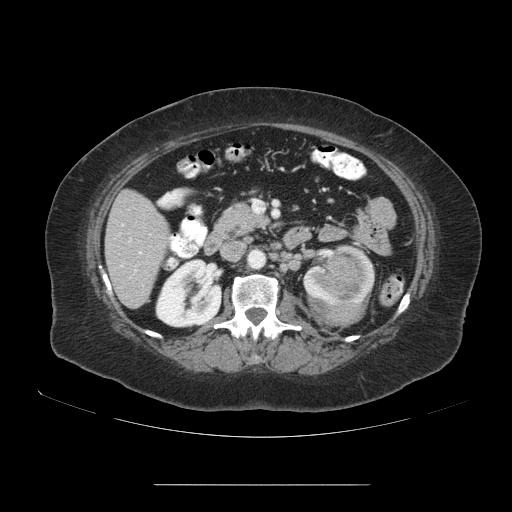

Abdomen; CT image; 512x512 px
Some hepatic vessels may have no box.
Annotated regions:
- hepatic vessel: [138, 252, 140, 253]